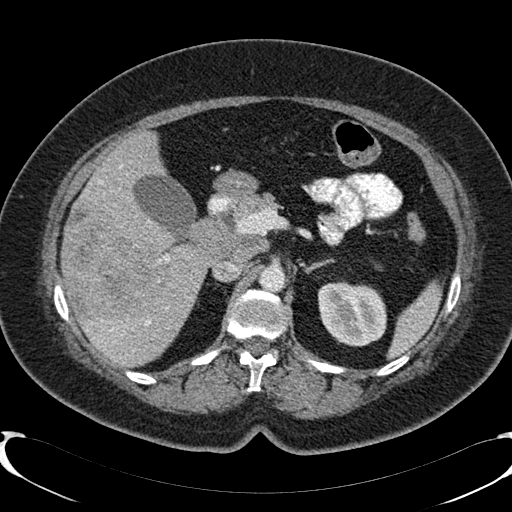

CT image | 512x512 px
{"focal_liver_lesion": ["box=[66, 204, 168, 320]"], "liver": ["box=[76, 130, 209, 366]", "box=[62, 218, 72, 298]"], "kidney": ["box=[318, 283, 385, 345]"]}